Abdomen | Image width 487 mm | 512x512 | CT image
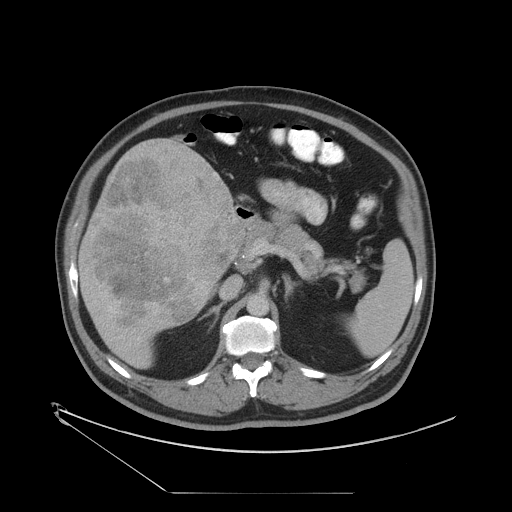

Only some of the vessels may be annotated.
<segmentation>
  <hepatic_vessel>left=149, top=305, right=159, bottom=313; left=122, top=336, right=123, bottom=338; left=196, top=282, right=203, bottom=292; left=114, top=300, right=117, bottom=304; left=107, top=306, right=116, bottom=312; left=100, top=292, right=109, bottom=296; left=108, top=339, right=111, bottom=340; left=134, top=337, right=141, bottom=344</hepatic_vessel>
  <liver_tumor>left=79, top=148, right=243, bottom=332</liver_tumor>
</segmentation>